512x512 | CT image

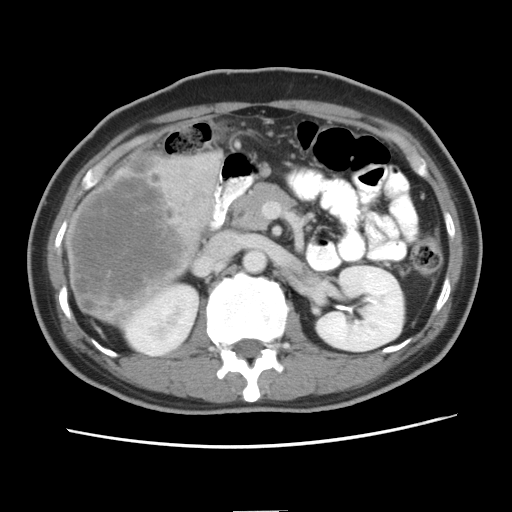 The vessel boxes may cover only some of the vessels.
liver_tumor:
  - 68 151 190 317
hepatic_vessel:
  - 216 190 217 195